FLAIR magnetic resonance.
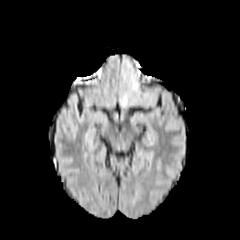
T1-weighted MR image.
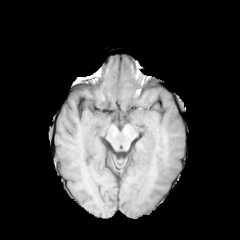
Post-contrast T1-weighted MR image.
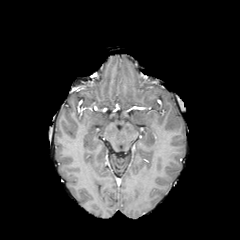
T2-weighted MR.
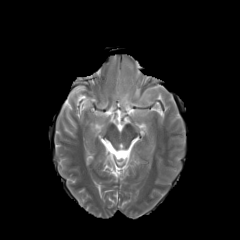
Head.
The edema is located at (123,93,151,105).